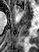 39x52 px; MR image; Medial temporal lobe

The anterior hippocampus is located at <box>15,5,21,12</box>.